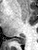 38x50 px, Magnetic resonance, Hippocampus
<segmentation>
  <posterior_hippocampus>left=13, top=37, right=25, bottom=44</posterior_hippocampus>
</segmentation>